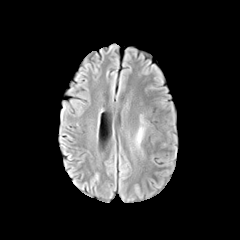
FLAIR magnetic resonance.
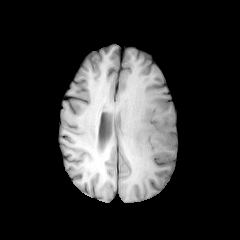
Same slice, T1-weighted magnetic resonance.
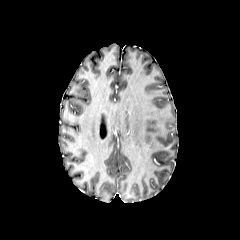
Post-contrast T1-weighted MR image.
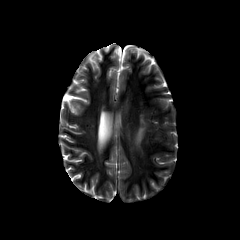
T2-weighted MRI of the same slice.
Image size 240x240 | Head
Segmented structures:
* edema: box=[133, 114, 148, 156]